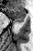

MR image, Medial temporal lobe
Anterior hippocampus = (9,8,25,23).